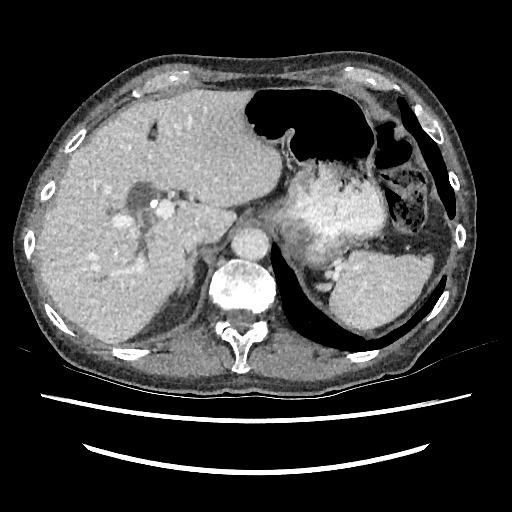
CT image
Liver = (36,91,279,342).